Liver | Field of view 424 mm wide, 5.00 mm slice spacing | CT slice
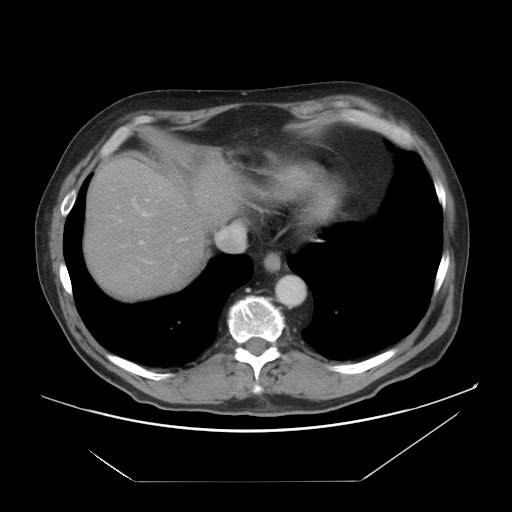 {"liver": ["<box>84,144,269,299</box>"]}